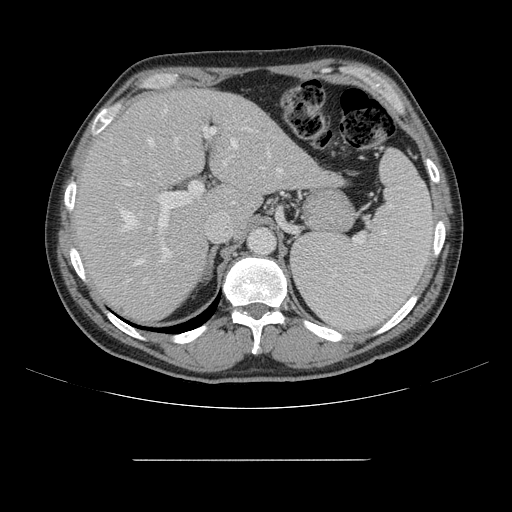
CT; Abdomen
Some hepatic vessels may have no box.
[15/18] hepatic vessel: bbox(223, 161, 225, 165); bbox(143, 279, 145, 282); bbox(161, 239, 162, 242); bbox(133, 259, 143, 265); bbox(277, 168, 282, 172); bbox(228, 147, 230, 149); bbox(247, 129, 251, 131); bbox(231, 139, 237, 146); bbox(158, 181, 203, 230); bbox(266, 151, 270, 156); bbox(124, 183, 130, 184); bbox(203, 126, 215, 137); bbox(161, 244, 169, 261); bbox(120, 209, 135, 230); bbox(123, 159, 125, 162)